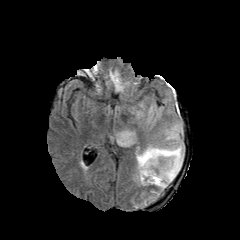
FLAIR MRI.
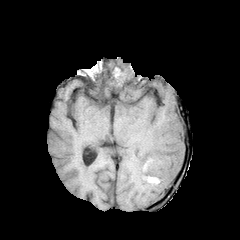
T1-weighted MRI.
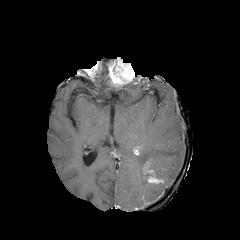
Same slice, post-contrast T1-weighted MR.
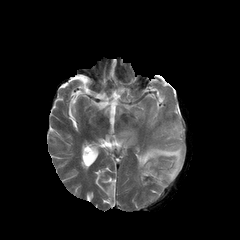
T2-weighted MR of the same slice.
240x240
Enhancing tumor: (109, 66, 126, 83), (149, 176, 163, 182).
Edema: (136, 120, 184, 192).
Non-enhancing tumor core: (143, 167, 163, 179), (109, 60, 134, 82).